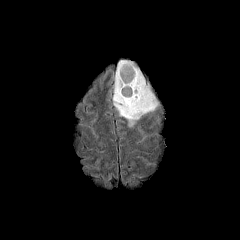
FLAIR MR image.
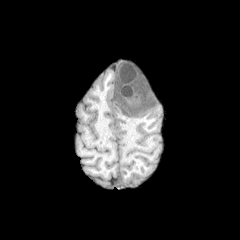
T1-weighted MR of the same slice.
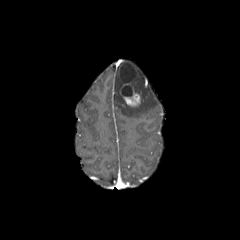
Post-contrast T1-weighted magnetic resonance.
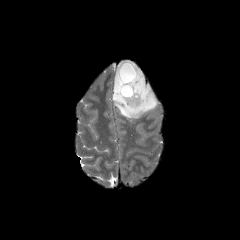
T2-weighted magnetic resonance of the same slice.
Enhancing tumor at (x1=118, y1=82, x2=141, y2=107).
Non-enhancing tumor core at (x1=118, y1=63, x2=138, y2=90), (x1=121, y1=86, x2=132, y2=96).
Edema at (x1=114, y1=73, x2=157, y2=125).